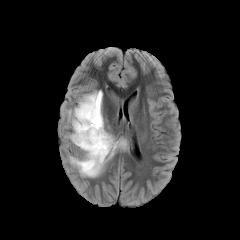
FLAIR magnetic resonance.
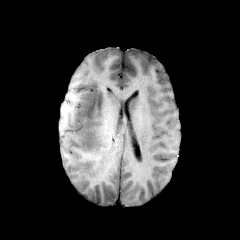
Same slice, T1-weighted magnetic resonance.
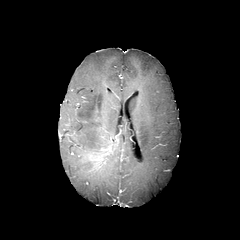
Post-contrast T1-weighted MR.
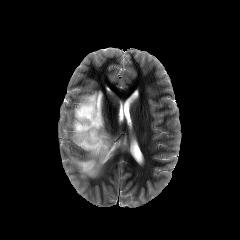
Same slice, T2-weighted MR image.
Head
<segmentation>
  <edema>x1=69 y1=90 x2=126 y2=177</edema>
  <non-enhancing_tumor_core>x1=85 y1=103 x2=94 y2=117, x1=100 y1=145 x2=112 y2=157</non-enhancing_tumor_core>
</segmentation>